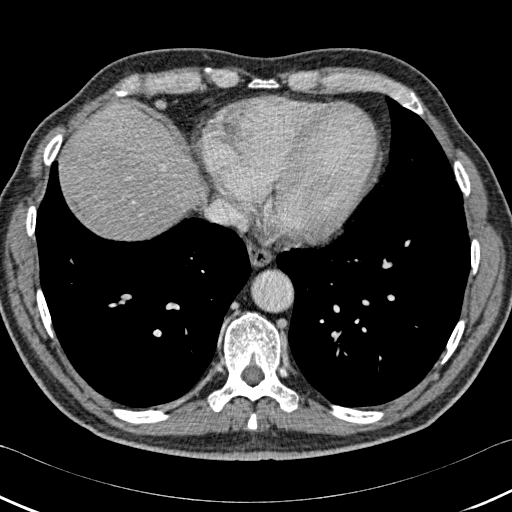 CT, Abdomen
Bone = (37, 290, 52, 337), (471, 239, 479, 273), (399, 92, 422, 114), (249, 79, 278, 87), (208, 313, 297, 412), (441, 320, 464, 363), (26, 206, 35, 236), (115, 86, 127, 96), (248, 414, 256, 428), (330, 406, 383, 423), (454, 161, 469, 195), (43, 134, 61, 165), (113, 409, 168, 423).
Liver = (69, 108, 205, 240).
Lung = (35, 160, 252, 407), (273, 95, 470, 407).